FLAIR magnetic resonance.
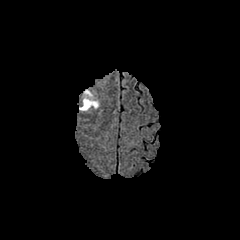
T1-weighted MR image.
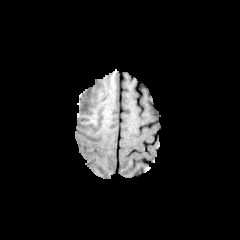
Post-contrast T1-weighted MRI.
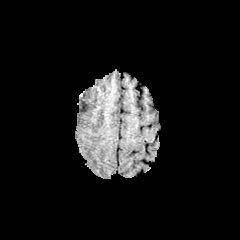
T2-weighted magnetic resonance.
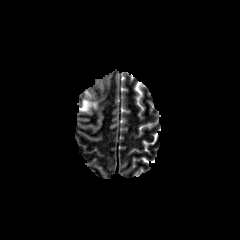
<segmentation>
  <edema>(x1=79, y1=90, x2=98, y2=112)</edema>
</segmentation>